Computed tomography | Slice 440 of 781

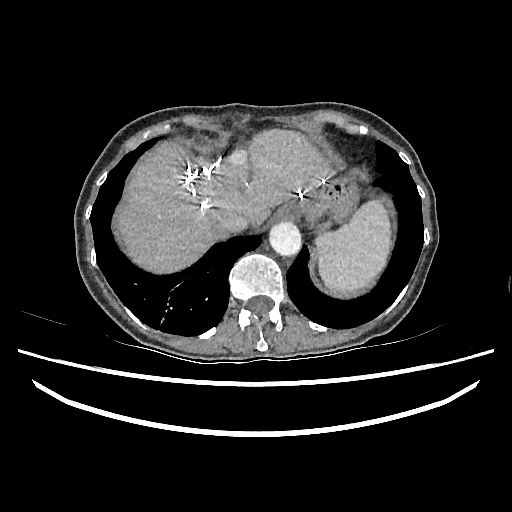
<segmentation>
  <liver>region(119, 131, 329, 271)</liver>
</segmentation>